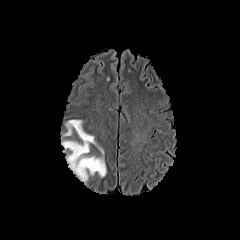
FLAIR MR.
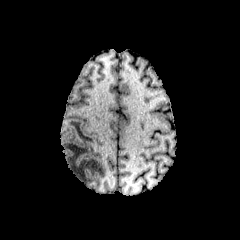
T1-weighted MR image.
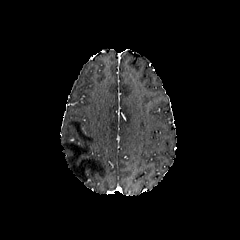
Post-contrast T1-weighted MRI of the same slice.
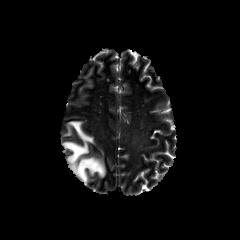
T2-weighted MR of the same slice.
240x240, Brain
Edema: bounding box <bbox>61, 120, 106, 182</bbox>.